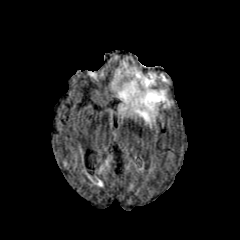
FLAIR MR.
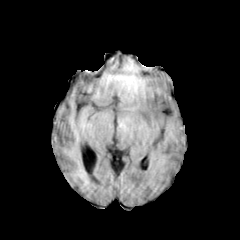
Same slice, T1-weighted MRI.
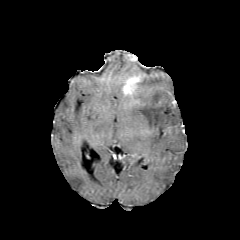
Post-contrast T1-weighted magnetic resonance.
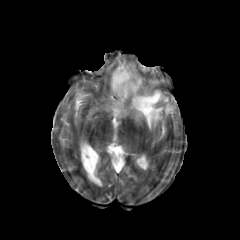
T2-weighted MR.
Brain
The edema is at x1=117, y1=67, x2=169, y2=126. The enhancing tumor is at x1=123, y1=77, x2=139, y2=94.